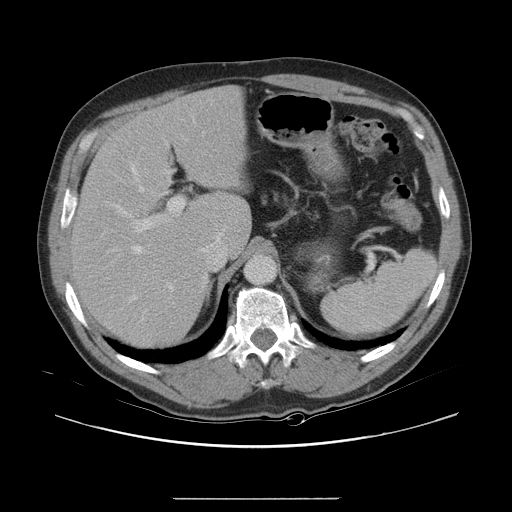 Liver, Computed tomography
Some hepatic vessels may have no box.
Findings:
- hepatic vessel (largest 15 of 16): <bbox>201, 248, 206, 251</bbox>, <bbox>204, 152, 205, 154</bbox>, <bbox>190, 114, 194, 121</bbox>, <bbox>132, 245, 143, 254</bbox>, <bbox>135, 226, 142, 232</bbox>, <bbox>139, 187, 143, 192</bbox>, <bbox>202, 132, 204, 134</bbox>, <bbox>108, 250, 114, 252</bbox>, <bbox>162, 169, 169, 182</bbox>, <bbox>191, 205, 193, 208</bbox>, <bbox>214, 230, 223, 240</bbox>, <bbox>129, 292, 136, 301</bbox>, <bbox>167, 283, 173, 291</bbox>, <bbox>159, 194, 162, 195</bbox>, <bbox>131, 162, 138, 183</bbox>